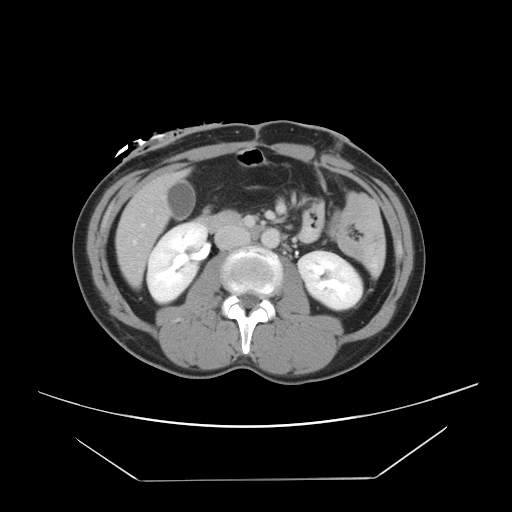

CT slice. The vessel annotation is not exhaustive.
{"hepatic_vessel": ["bbox=[149, 209, 152, 211]", "bbox=[161, 196, 163, 198]", "bbox=[142, 224, 143, 227]", "bbox=[127, 239, 136, 244]"]}